FLAIR MR.
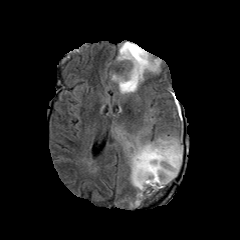
T1-weighted MR image.
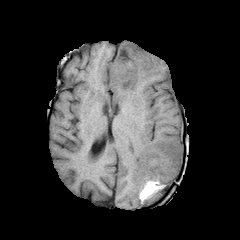
Post-contrast T1-weighted MR.
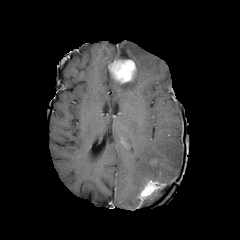
T2-weighted MRI.
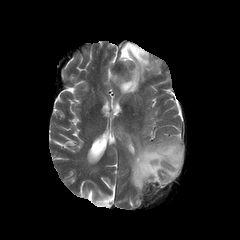
2 edema regions are located at (130,137,182,191), (118,41,160,93). 2 non-enhancing tumor core regions appear at (117,50,131,59), (109,60,125,79). 2 enhancing tumor regions are bounded by (113,59,135,83), (139,180,164,199).